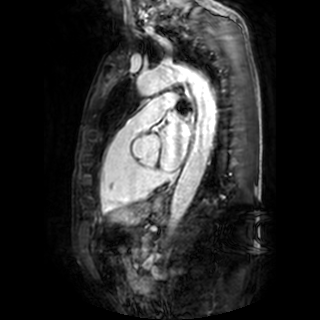 Cardiac; 320x320; MRI
<segmentation>
  <left_atrium>rect(160, 113, 189, 170)</left_atrium>
</segmentation>